Field of view 240 mm wide, 1.00 mm slice spacing.
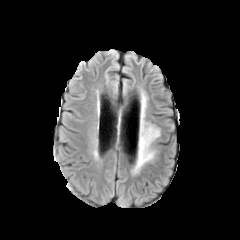
FLAIR MRI.
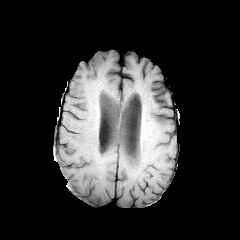
T1-weighted MR.
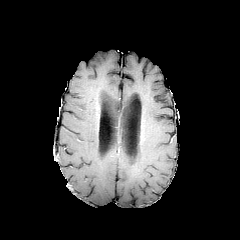
Post-contrast T1-weighted MRI.
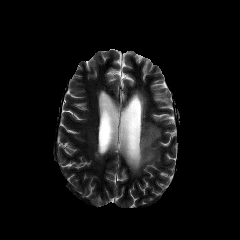
T2-weighted MRI of the same slice.
The edema is located at left=135, top=112, right=159, bottom=169.